Abdomen | CT scan slice | Slice 80 of 164 | 512x512

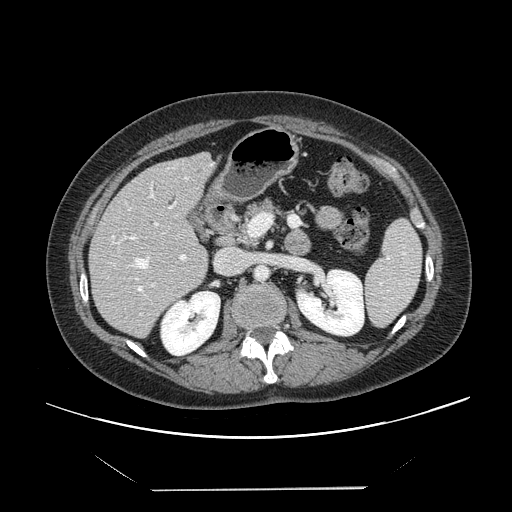

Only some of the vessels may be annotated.
Hepatic vessel — 150, 283, 155, 286; 248, 214, 261, 235; 215, 248, 244, 273; 149, 182, 155, 199; 177, 234, 180, 236; 168, 201, 176, 209; 110, 234, 136, 244; 125, 201, 130, 210; 136, 285, 146, 296; 126, 255, 149, 269; 154, 222, 158, 226; 185, 178, 187, 179; 135, 277, 138, 280; 108, 262, 115, 265; 179, 254, 186, 261.